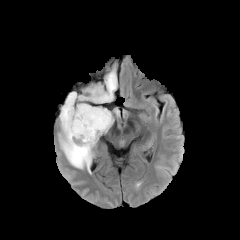
FLAIR MRI.
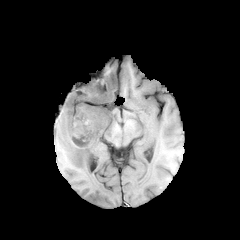
T1-weighted MR image.
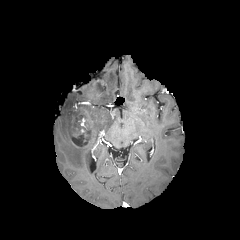
Post-contrast T1-weighted MR.
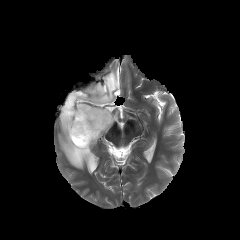
T2-weighted MRI.
2 edema regions are bounded by 59,71,117,171; 90,111,114,132. The non-enhancing tumor core appears at 72,104,106,147.